Field of view 240 mm wide, 1.00 mm slice spacing
FLAIR MR.
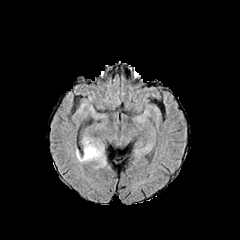
T1-weighted MRI.
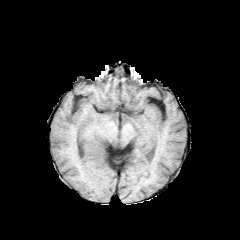
Post-contrast T1-weighted magnetic resonance.
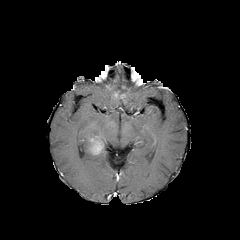
T2-weighted MR.
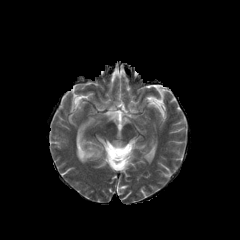
{"edema": ["[76, 137, 105, 167]"], "enhancing_tumor": ["[88, 138, 104, 155]"]}